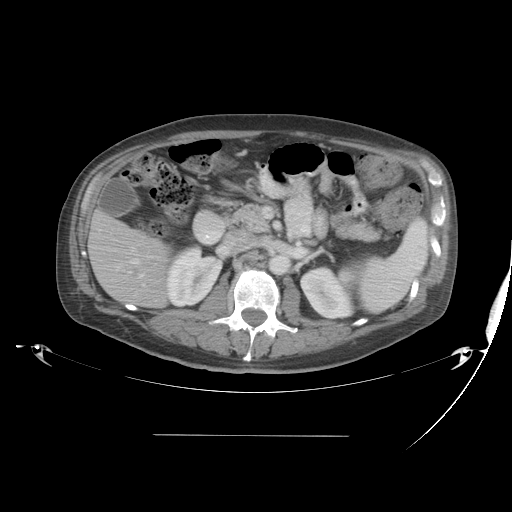 CT image, 512x512 px

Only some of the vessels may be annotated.
Findings:
* hepatic vessel: bbox(128, 258, 139, 264); bbox(142, 284, 144, 285); bbox(138, 273, 144, 278); bbox(128, 271, 129, 273)
* liver tumor: bbox(130, 267, 138, 276)